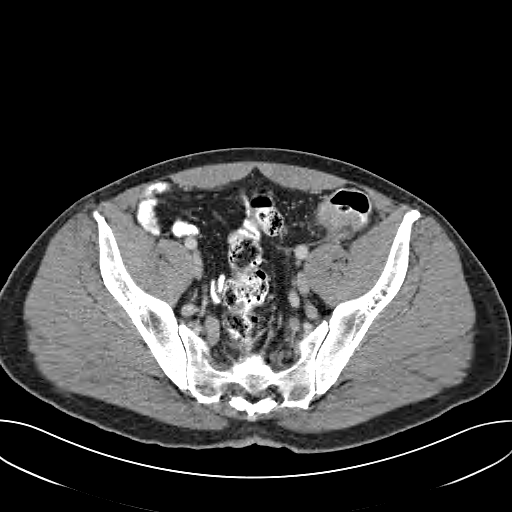 512x512 px. Computed tomography. <segmentation>
  <colon_tumor>[319, 202, 361, 236]</colon_tumor>
</segmentation>